Slice index 118.
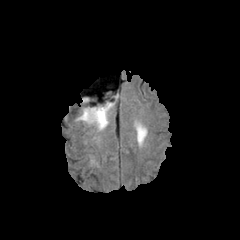
FLAIR MR.
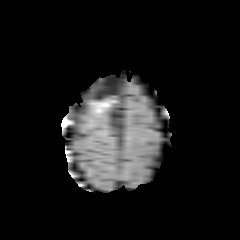
T1-weighted MR of the same slice.
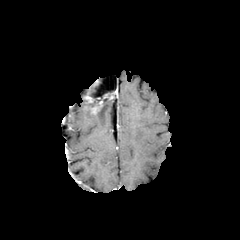
Post-contrast T1-weighted MR image.
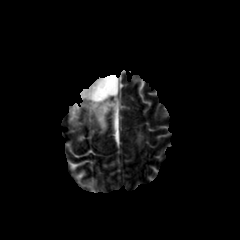
Same slice, T2-weighted MRI.
Non-enhancing tumor core at (92, 104, 105, 114).
Edema at (76, 100, 115, 132), (135, 125, 147, 145).